Slice 10 of 44, MRI slice, Image size 36x47, Medial temporal lobe

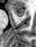
Anterior hippocampus: bounding box (10, 5, 24, 16).